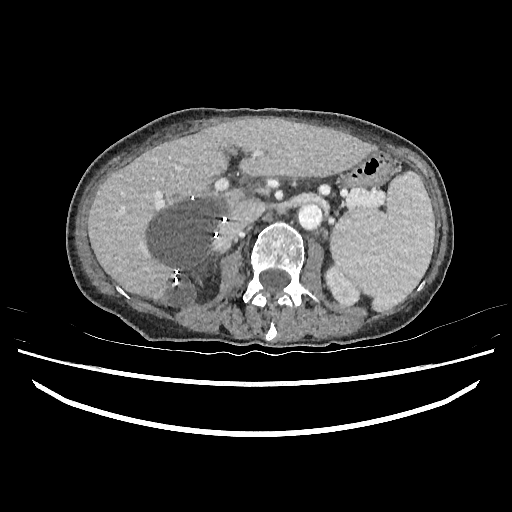 CT. Abdomen.

Kidney: 326, 268, 358, 297.
Liver: 89, 119, 373, 305.
Focal liver lesion: 145, 198, 220, 305.